CT image. Slice 323 of 836. 512x512 px. Abdomen.
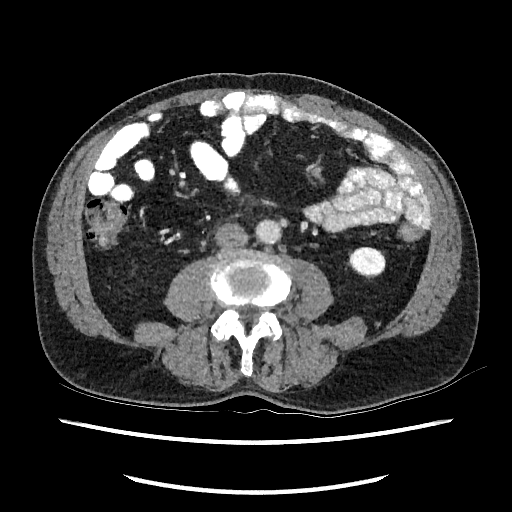

Segmented structures:
* kidney: [x1=349, y1=247, x2=385, y2=276]